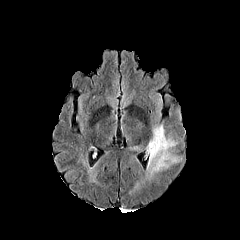
FLAIR MRI.
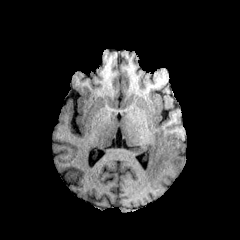
T1-weighted magnetic resonance.
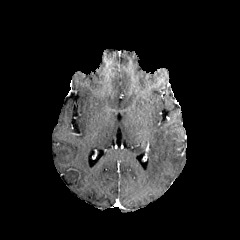
Post-contrast T1-weighted magnetic resonance of the same slice.
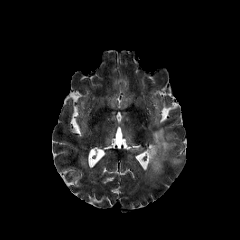
T2-weighted MRI of the same slice.
Brain. 240x240.
<segmentation>
  <edema>[146, 125, 178, 175]</edema>
</segmentation>